Medial temporal lobe. 42x51. MRI.

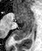

Anterior hippocampus at {"x1": 15, "y1": 9, "x2": 31, "y2": 23}.
Posterior hippocampus at {"x1": 14, "y1": 24, "x2": 31, "y2": 40}.